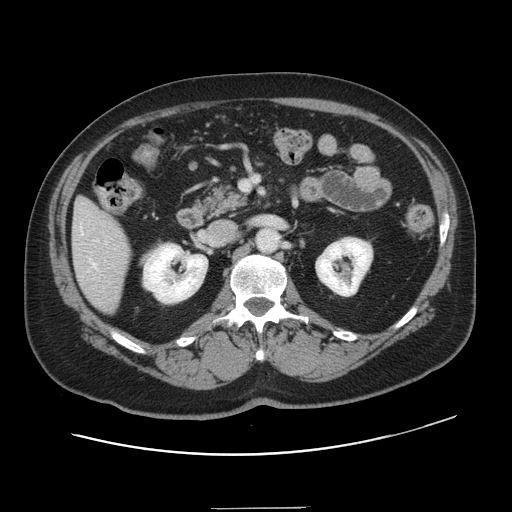
Liver; CT slice
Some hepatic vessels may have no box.
{
  "hepatic_vessel": [
    "(89, 258, 96, 268)",
    "(96, 240, 98, 241)",
    "(81, 228, 83, 235)"
  ]
}